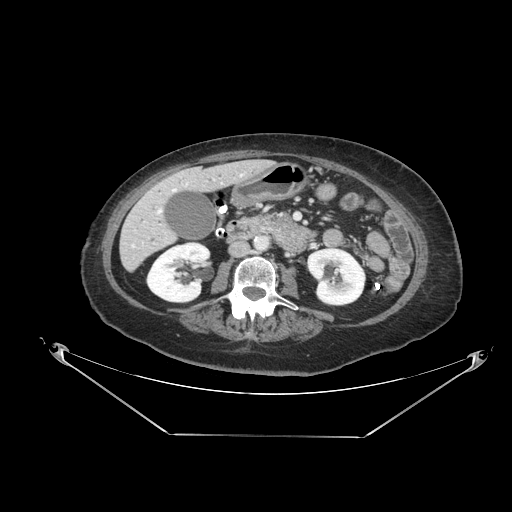

CT slice
pancreas:
  - (left=254, top=213, right=280, bottom=229)